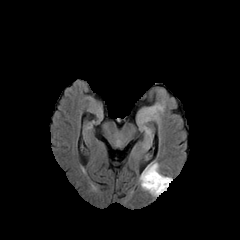
FLAIR MR.
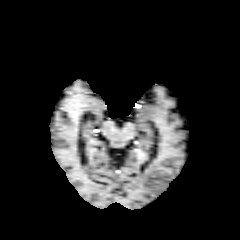
Same slice, T1-weighted MRI.
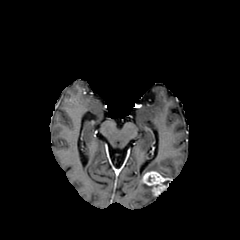
Post-contrast T1-weighted MR image.
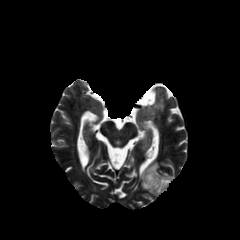
T2-weighted magnetic resonance.
240x240, Head
Enhancing tumor: region(141, 171, 172, 195).
Edema: region(138, 160, 160, 197).